Field of view 376 mm wide, 2.50 mm slice spacing; 512x512 px; Abdomen; CT scan slice

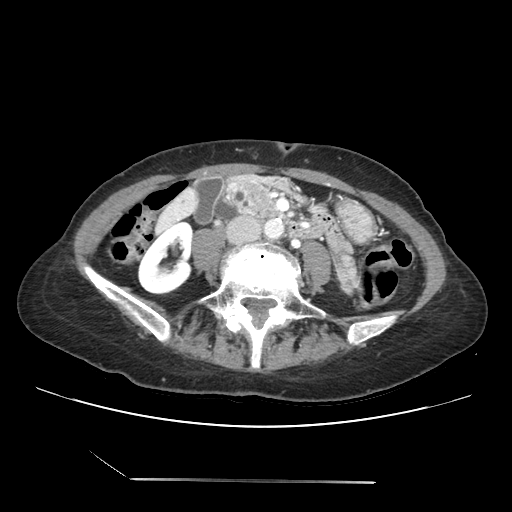

Pancreas: bounding box (left=215, top=174, right=311, bottom=223), (left=337, top=241, right=362, bottom=294).